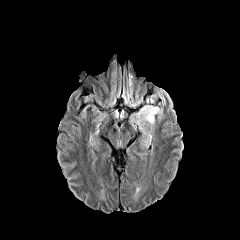
FLAIR MR image.
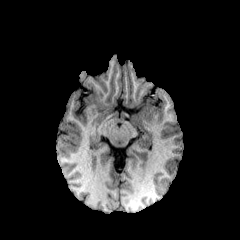
T1-weighted MR image of the same slice.
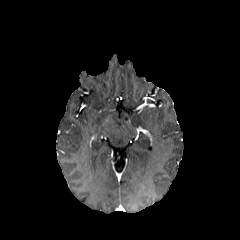
Post-contrast T1-weighted MR.
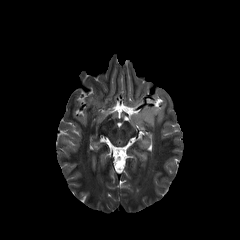
Same slice, T2-weighted MR image.
Edema: bounding box 146,88,170,106; 130,105,163,128.